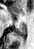
MRI, 34x49 px, Medial temporal lobe

• posterior hippocampus: [x1=12, y1=25, x2=26, y2=36]